FLAIR magnetic resonance.
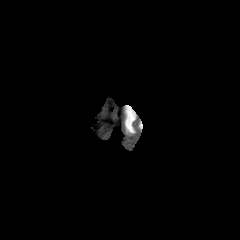
T1-weighted MR.
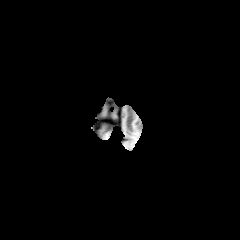
Post-contrast T1-weighted MR.
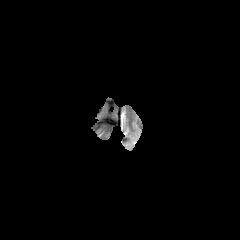
T2-weighted magnetic resonance.
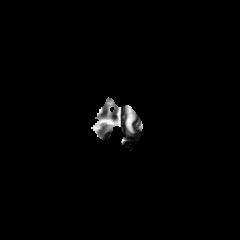
240x240 px
edema: box(124, 105, 136, 136)